Field of view 496x496 mm, Abdomen, CT image, Slice 416 of 537
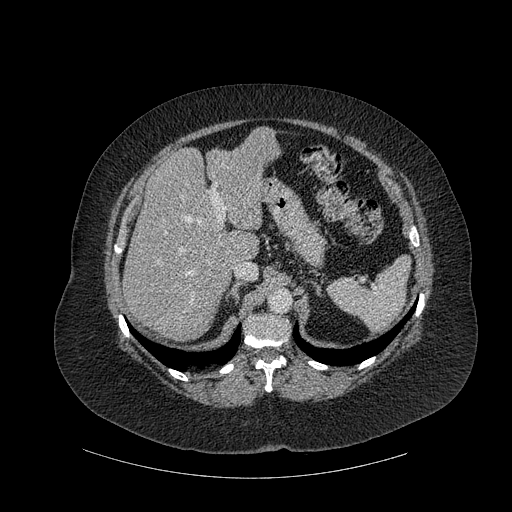

bone: <box>119,315,128,336</box>, <box>169,369,187,380</box>, <box>220,364,233,373</box>, <box>308,361,327,369</box>, <box>244,316,288,347</box>, <box>256,356,285,391</box>, <box>409,227,418,246</box>, <box>416,294,424,315</box>, <box>359,357,375,368</box> | lung: <box>293,306,414,365</box>, <box>128,324,240,371</box> | liver: <box>122,127,279,341</box>